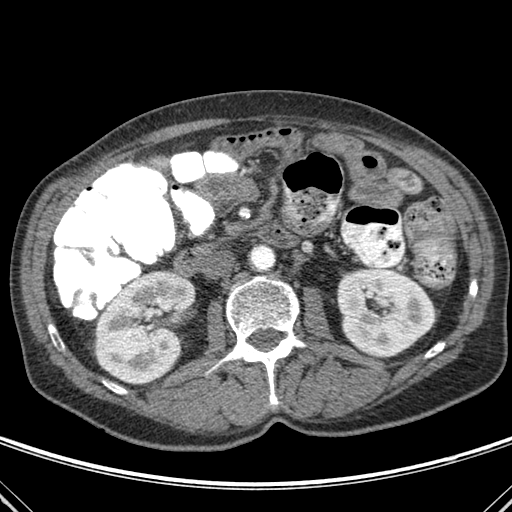 CT scan slice

Kidney — 96 274 194 382, 338 267 434 355.
Bone — 470 281 477 296, 103 380 126 394, 48 324 62 346, 240 209 249 217, 425 343 444 357, 212 276 305 404.